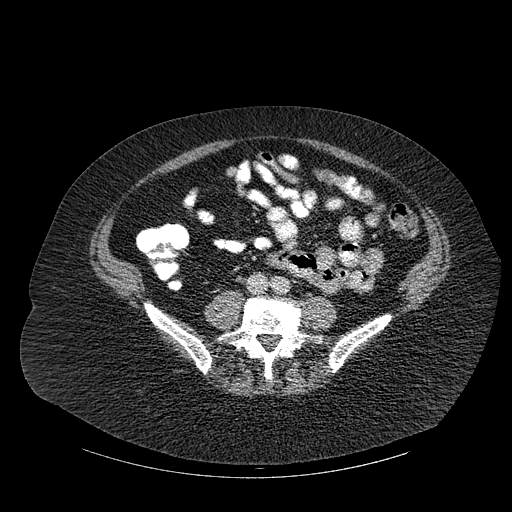

CT image.

Annotated regions:
• bone: 329, 315, 391, 372; 221, 297, 320, 379; 145, 303, 211, 373